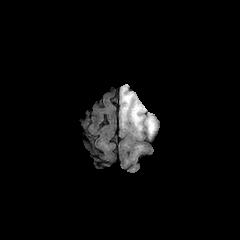
FLAIR MRI.
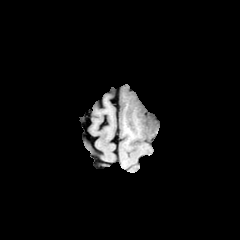
Same slice, T1-weighted MR.
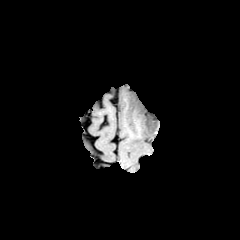
Post-contrast T1-weighted MR image.
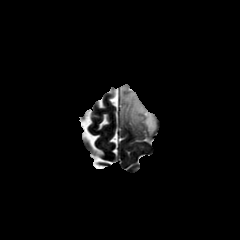
T2-weighted magnetic resonance.
Brain | 240x240 px
Findings:
* edema: x1=119, y1=84, x2=157, y2=137
* non-enhancing tumor core: x1=134, y1=112, x2=143, y2=128